Slice index 81 | 240x240 px | Brain
FLAIR MR image.
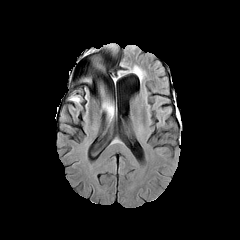
T1-weighted magnetic resonance.
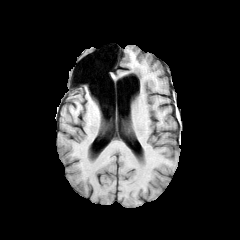
Post-contrast T1-weighted magnetic resonance.
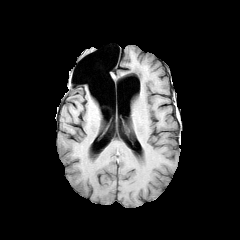
T2-weighted magnetic resonance.
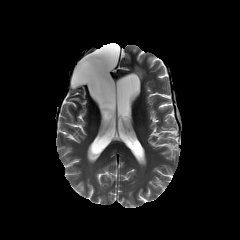
The edema is located at region(106, 100, 115, 120). The non-enhancing tumor core is at region(100, 94, 112, 113).